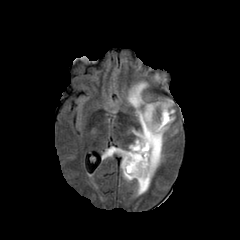
FLAIR MR image.
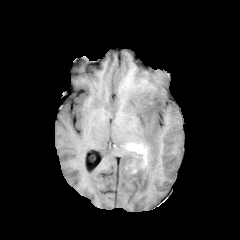
T1-weighted MRI.
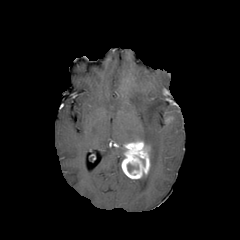
Post-contrast T1-weighted magnetic resonance.
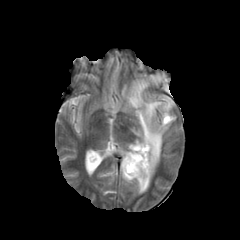
T2-weighted MR image.
240x240 px. Head.
The edema lies within left=128, top=81, right=175, bottom=194. The enhancing tumor is bounded by left=122, top=142, right=149, bottom=178.